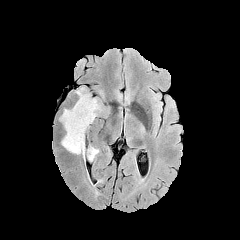
FLAIR MRI.
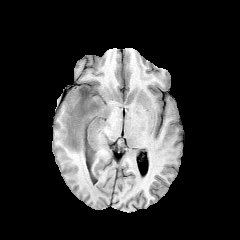
Same slice, T1-weighted magnetic resonance.
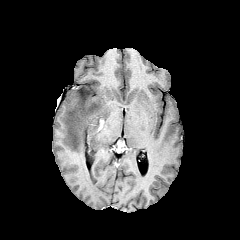
Post-contrast T1-weighted MR image.
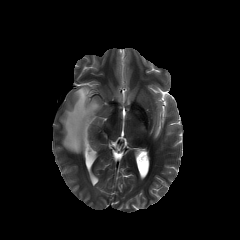
T2-weighted magnetic resonance.
240x240 px
The non-enhancing tumor core lies within 79,91,88,106. The edema is located at 60,87,103,161.